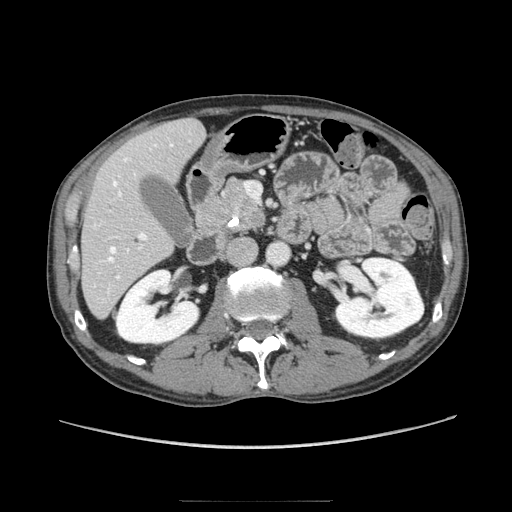
CT scan slice | Image size 512x512

Pancreatic tumor — (left=225, top=182, right=244, bottom=205).
Pancreas — (left=197, top=180, right=264, bottom=231).